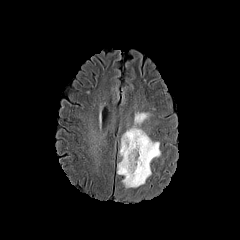
FLAIR MR image.
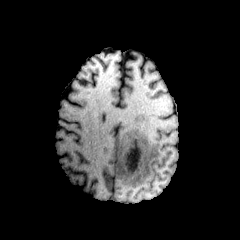
T1-weighted MRI.
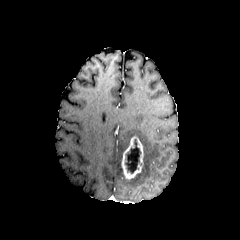
Post-contrast T1-weighted MR of the same slice.
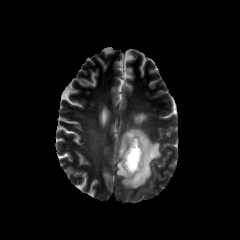
T2-weighted magnetic resonance of the same slice.
240x240; Brain
The enhancing tumor lies within l=121, t=135, r=143, b=180. The non-enhancing tumor core is bounded by l=124, t=138, r=140, b=173. The edema appears at l=120, t=112, r=160, b=188.